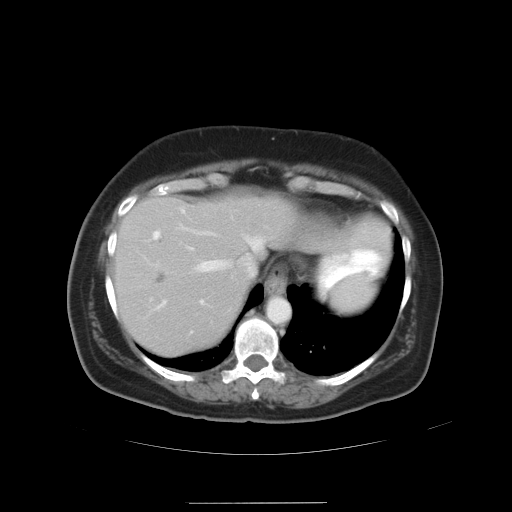
Computed tomography, Abdomen
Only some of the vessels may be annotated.
The liver tumor lies within x1=157 y1=274 x2=166 y2=284. 11 hepatic vessel regions are bounded by x1=241 y1=255 x2=254 y2=275, x1=243 y1=235 x2=264 y2=251, x1=199 y1=299 x2=204 y2=304, x1=152 y1=229 x2=160 y2=240, x1=179 y1=208 x2=185 y2=213, x1=154 y1=299 x2=166 y2=309, x1=180 y1=225 x2=188 y2=229, x1=192 y1=260 x2=231 y2=272, x1=143 y1=256 x2=159 y2=267, x1=150 y1=298 x2=152 y2=301, x1=189 y1=230 x2=214 y2=234.